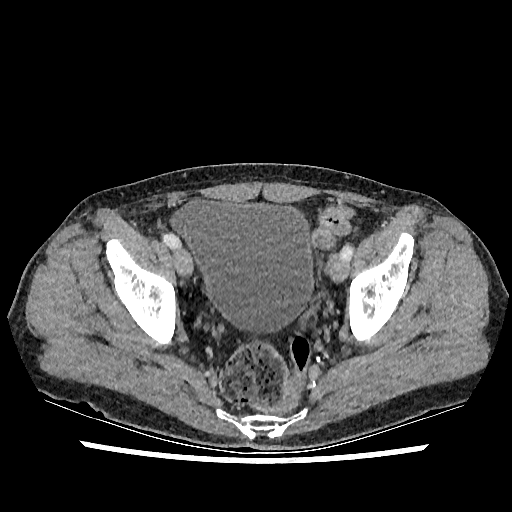

CT image

Urinary bladder: [x1=175, y1=198, x2=315, y2=333].